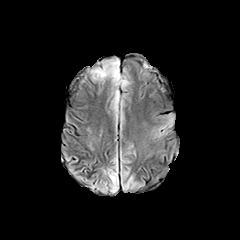
FLAIR MRI.
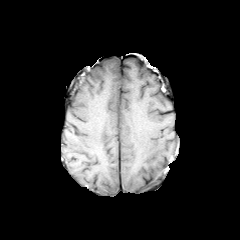
T1-weighted MR image.
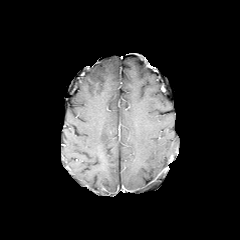
Same slice, post-contrast T1-weighted MR image.
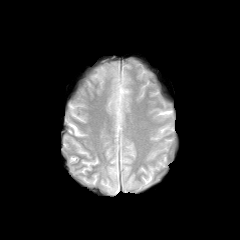
Same slice, T2-weighted MR image.
Brain. 240x240 px.
The edema appears at <box>108,167,118,191</box>.